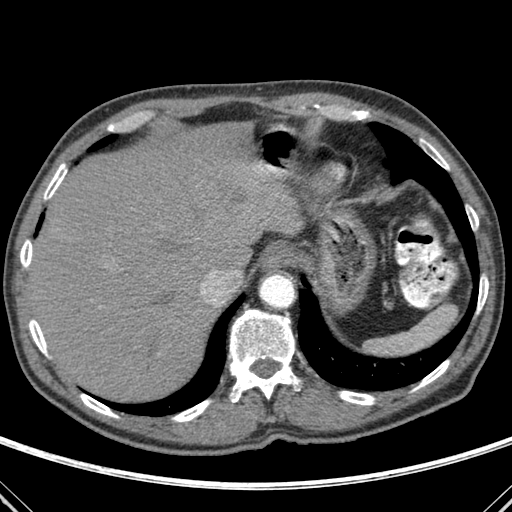

CT slice
Focal liver lesion = (left=233, top=187, right=246, bottom=202).
Bone = (left=80, top=394, right=117, bottom=417), (left=415, top=360, right=449, bottom=389), (left=29, top=320, right=47, bottom=355), (left=20, top=240, right=32, bottom=267), (left=172, top=400, right=211, bottom=421), (left=339, top=391, right=375, bottom=405), (left=229, top=310, right=299, bottom=402), (left=477, top=277, right=488, bottom=312), (left=420, top=139, right=449, bottom=169), (left=44, top=163, right=66, bottom=199), (left=466, top=206, right=478, bottom=230).
Lung = (left=298, top=122, right=476, bottom=390), (left=36, top=213, right=44, bottom=232), (left=88, top=135, right=116, bottom=151), (left=92, top=294, right=244, bottom=416).
Liver = (left=28, top=122, right=296, bottom=402).